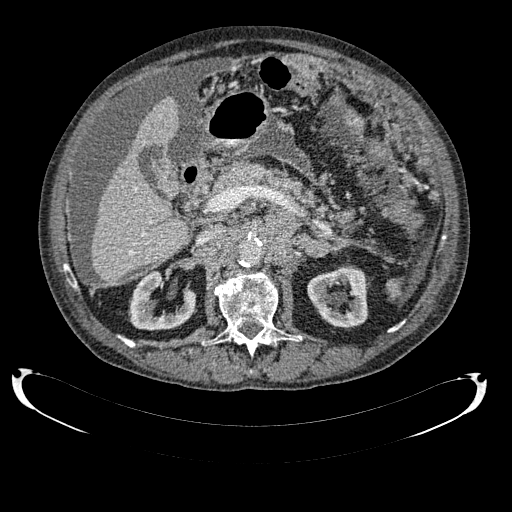 Computed tomography

2 kidney regions appear at bbox=[130, 271, 195, 329]; bbox=[307, 267, 367, 327]. The liver is bounded by bbox=[92, 96, 188, 283].